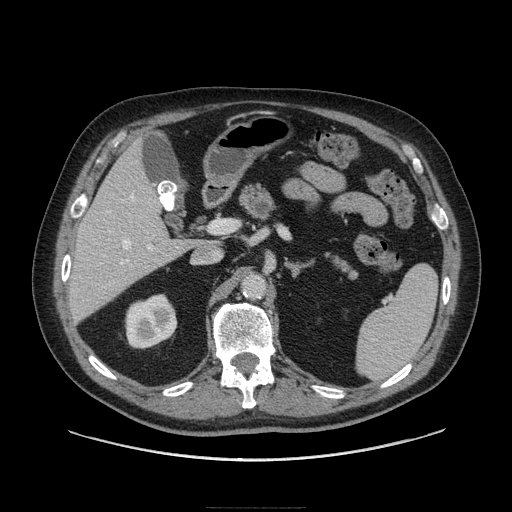 Image size 512x512. CT slice. Annotated regions:
* pancreatic tumor: (left=253, top=202, right=269, bottom=215)
* pancreas: (left=326, top=251, right=356, bottom=279), (left=240, top=184, right=276, bottom=221)